CT scan slice; Image width 366 mm; Slice 64 of 141; 512x512 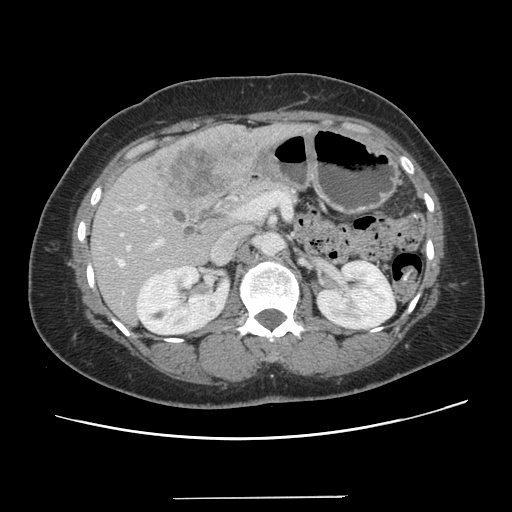

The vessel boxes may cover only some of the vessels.
Findings:
- hepatic vessel: (118,260,124,266), (152,239,163,247), (141,219,144,221), (137,205,144,209), (156,220,158,221), (120,233,123,235), (127,246,130,249), (117,207,120,209)
- liver tumor: (153,139,247,197)